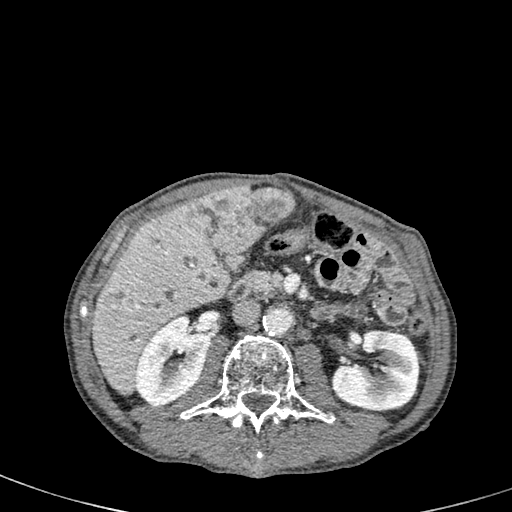

Image size 512x512. CT slice. Liver.
Segmented structures:
* liver: x1=92, y1=199, x2=231, y2=395
* liver lesion: x1=106, y1=288, x2=123, y2=302; x1=195, y1=186, x2=293, y2=253
* kidney: x1=135, y1=314, x2=212, y2=405; x1=333, y1=331, x2=418, y2=410